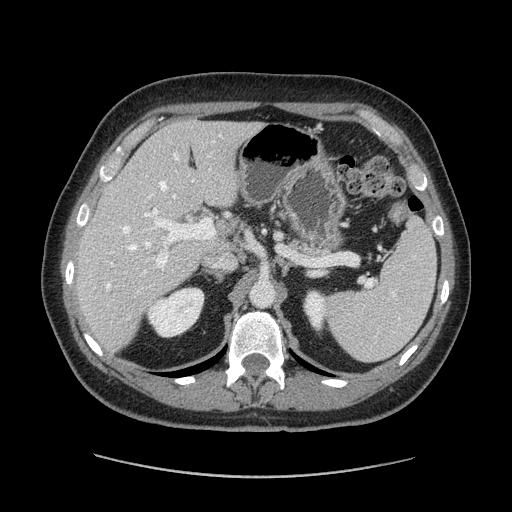

Abdomen. Image size 512x512. CT slice.

Pancreas = left=291, top=240, right=330, bottom=256.